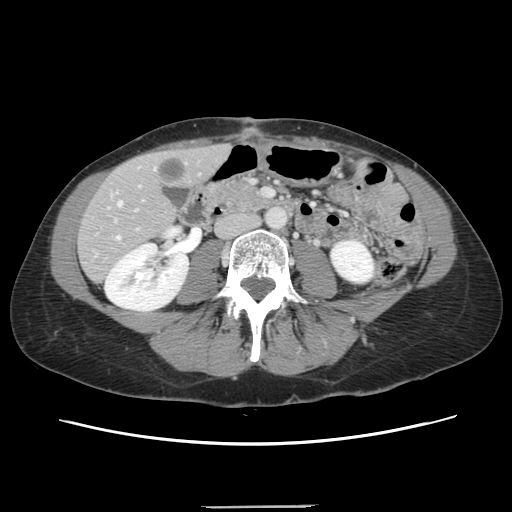 512x512 px | Computed tomography

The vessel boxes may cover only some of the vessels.
The liver tumor appears at <bbox>160, 158, 185, 182</bbox>. 7 hepatic vessel regions are bounded by <bbox>136, 228, 137, 229</bbox>, <bbox>116, 236, 119, 239</bbox>, <bbox>115, 192, 117, 193</bbox>, <bbox>135, 209, 136, 210</bbox>, <bbox>117, 201, 121, 205</bbox>, <bbox>114, 219, 115, 221</bbox>, <bbox>154, 167, 155, 169</bbox>.